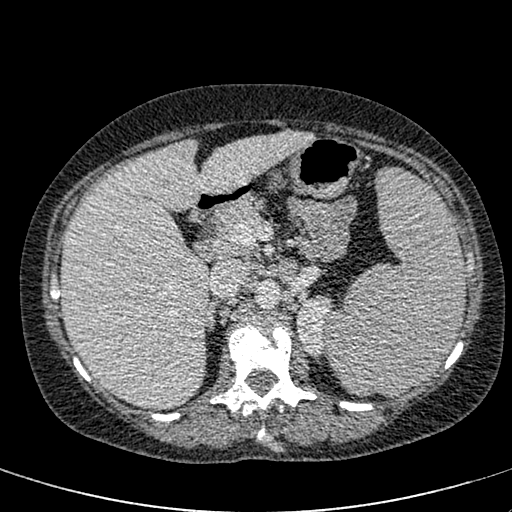
CT
Annotated regions:
• liver: 61,132,315,408
• kidney: 297,297,330,356